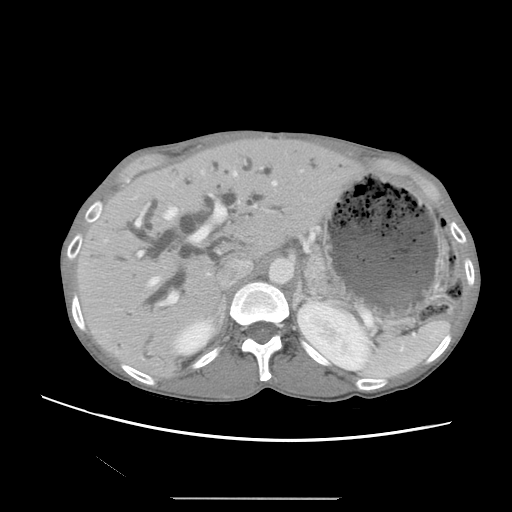
CT scan slice, Abdomen
• pancreas: box=[306, 249, 331, 293]